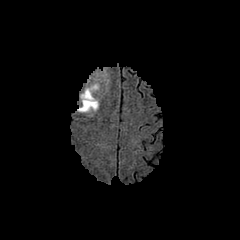
FLAIR MRI.
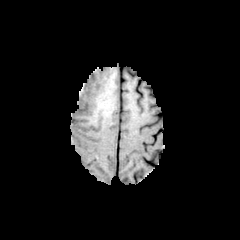
Same slice, T1-weighted magnetic resonance.
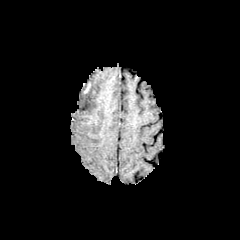
Same slice, post-contrast T1-weighted MRI.
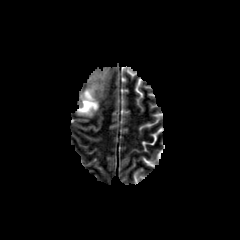
T2-weighted magnetic resonance.
Head
Findings:
- edema: <bbox>77, 83, 99, 115</bbox>